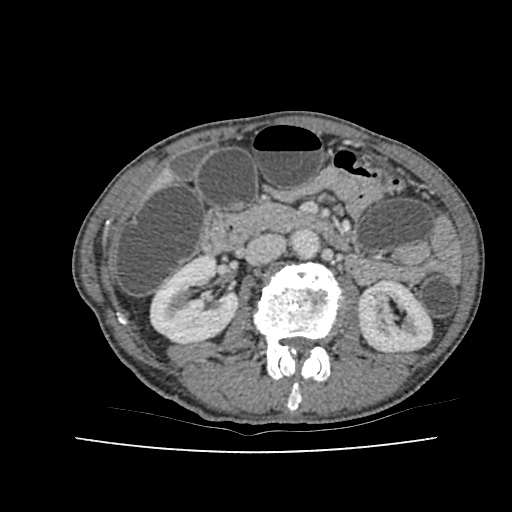
Image size 512x512, Abdomen, Computed tomography
Kidney: [359,281,431,351], [151,256,237,343].